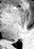
Image size 34x49 | MR
{
  "posterior_hippocampus": [
    "box(11, 38, 13, 39)"
  ]
}